512x512 | Slice 147 of 276 | CT
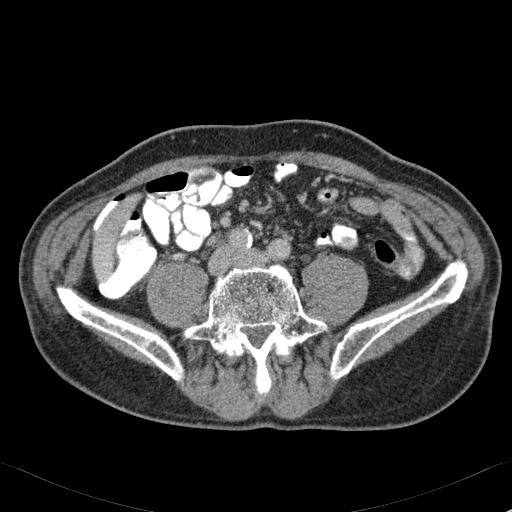

Liver at bbox=[93, 229, 117, 276]; bbox=[111, 209, 128, 228].